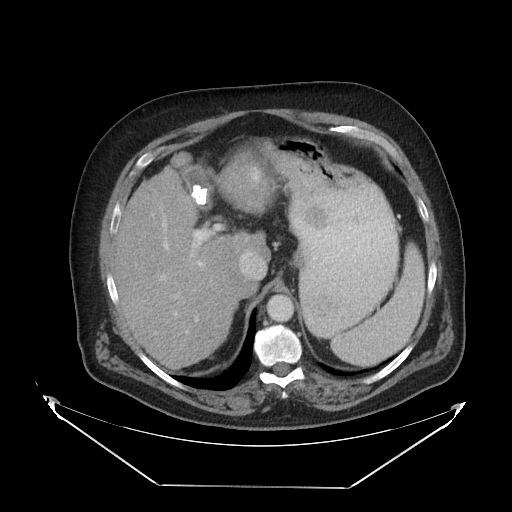
CT slice
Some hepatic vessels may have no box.
Annotated regions:
• hepatic vessel: rect(189, 225, 220, 265); rect(240, 250, 264, 278)
• liver tumor: rect(244, 165, 266, 181)